CT slice | 512x512 px | Slice 46/107

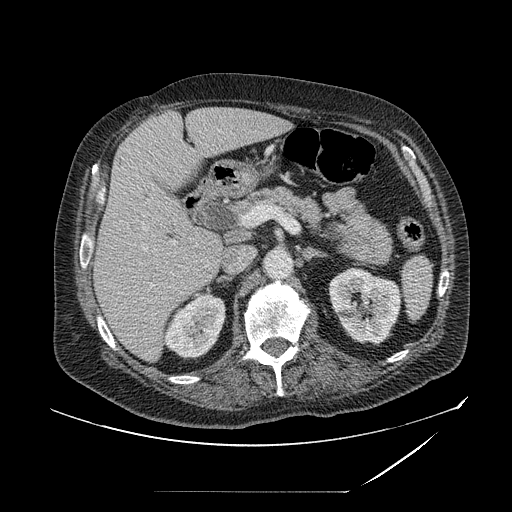

Pancreas at left=232, top=186, right=323, bottom=230.